Image size 512x512 | CT scan slice 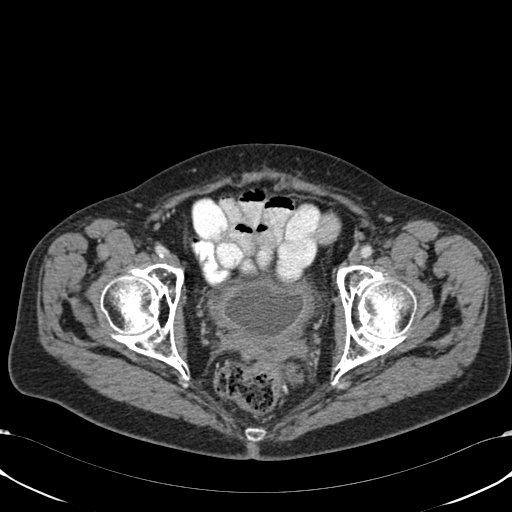 The urinary bladder lies within left=225, top=285, right=302, bottom=335.